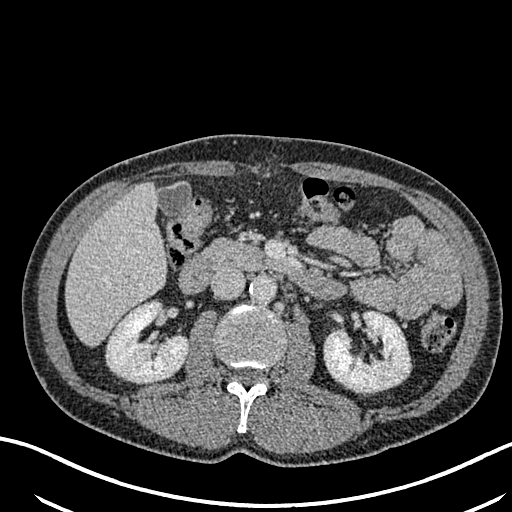

CT slice
liver: rect(66, 182, 166, 345) | kidney: rect(106, 302, 187, 382); rect(324, 312, 410, 391)